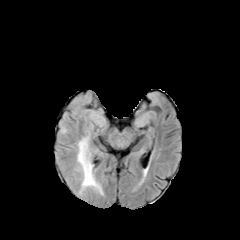
FLAIR MR image.
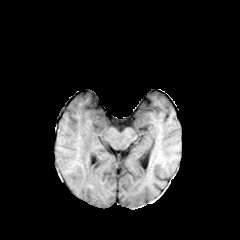
T1-weighted MR image.
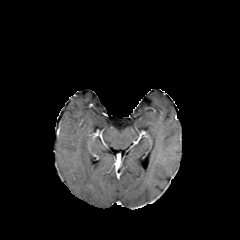
Post-contrast T1-weighted MRI of the same slice.
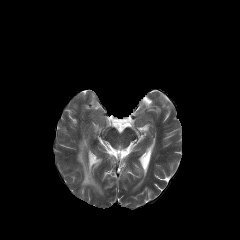
Same slice, T2-weighted MRI.
Image size 240x240
Edema: left=77, top=137, right=102, bottom=194.